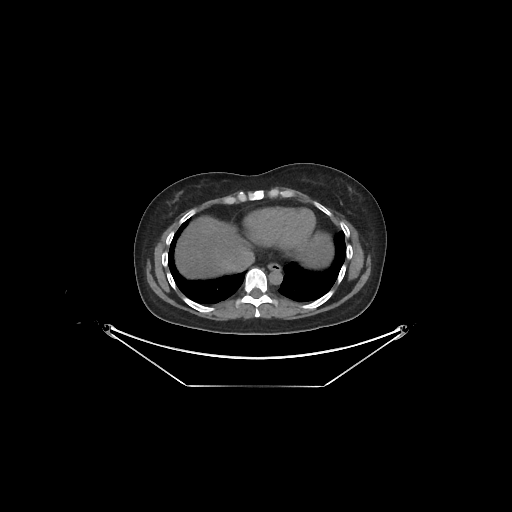 CT scan slice

2 liver regions are bounded by left=176, top=217, right=254, bottom=273; left=301, top=234, right=332, bottom=258.